Computed tomography | Liver | 512x512 px
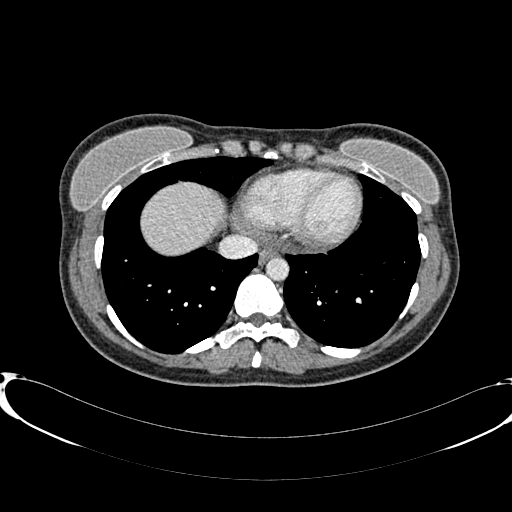 The liver is located at box=[142, 184, 221, 253].